Slice 134 of 151; CT image; 512x512
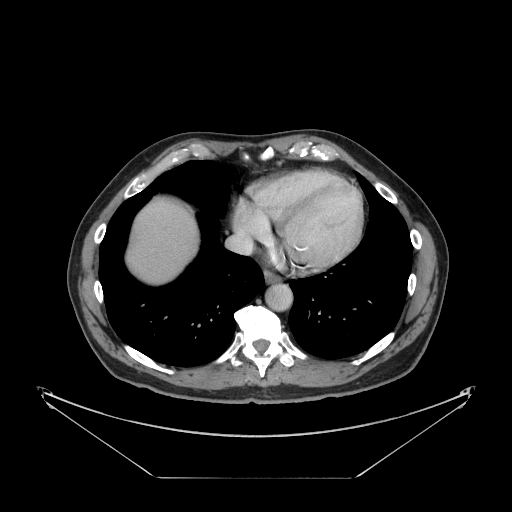
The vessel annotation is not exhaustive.
<segmentation>
  <hepatic_vessel>{"x1": 230, "y1": 226, "x2": 260, "y2": 253}</hepatic_vessel>
</segmentation>